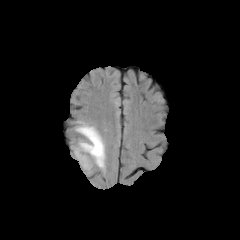
FLAIR MR image.
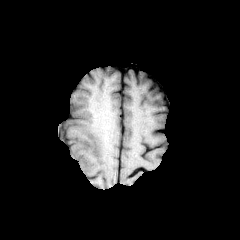
T1-weighted magnetic resonance of the same slice.
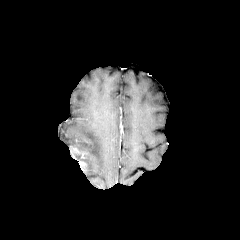
Post-contrast T1-weighted magnetic resonance.
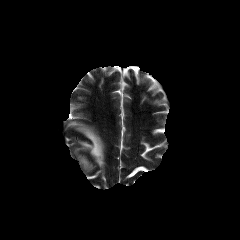
T2-weighted magnetic resonance.
Head.
{
  "edema": [
    "<bbox>77, 125, 104, 167</bbox>"
  ]
}